CT scan slice, Slice index 56

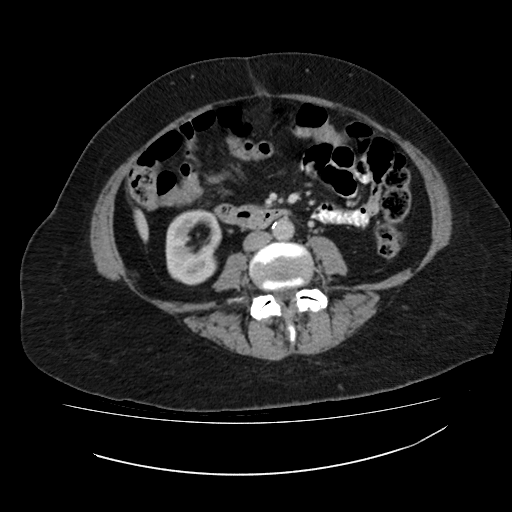 The kidney appears at 166, 211, 219, 284. The liver is located at 136, 211, 147, 239.